FLAIR MR.
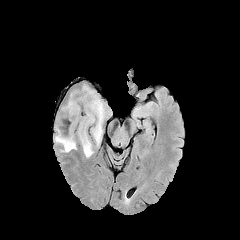
T1-weighted magnetic resonance.
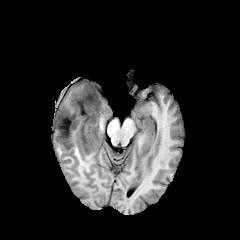
Post-contrast T1-weighted magnetic resonance.
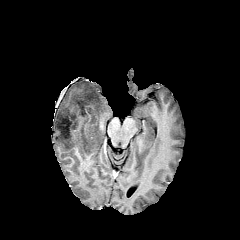
T2-weighted MR.
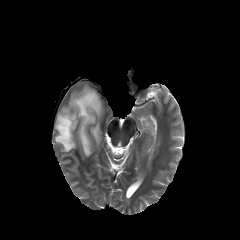
Non-enhancing tumor core — box(56, 88, 99, 141).
Edema — box(62, 85, 89, 113); box(54, 94, 105, 157).